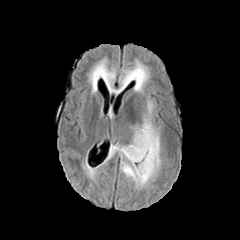
FLAIR MR.
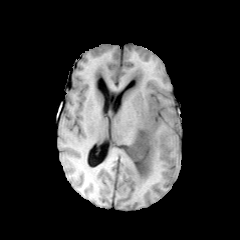
T1-weighted MR image.
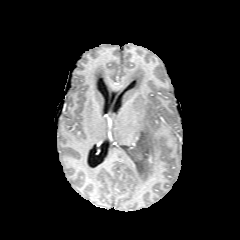
Post-contrast T1-weighted MR of the same slice.
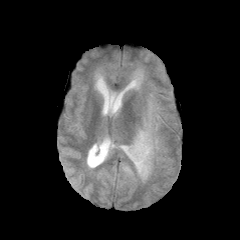
T2-weighted magnetic resonance.
edema:
  - x1=112 y1=60 x2=149 y2=94
  - x1=106 y1=95 x2=163 y2=187
  - x1=90 y1=65 x2=111 y2=86
non-enhancing_tumor_core:
  - x1=114 y1=134 x2=151 y2=181